CT image. Field of view 451x451 mm. Abdomen.

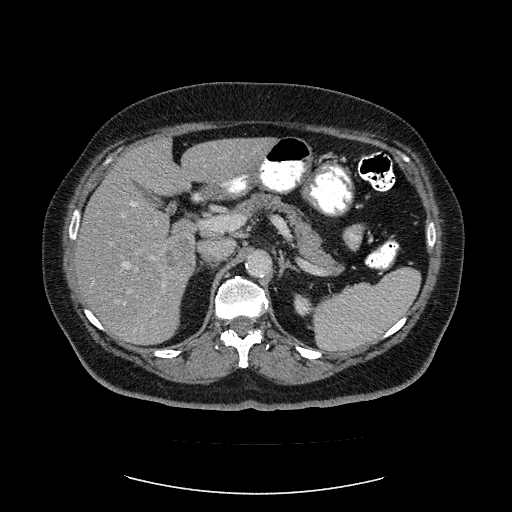
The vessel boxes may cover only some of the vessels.
Liver tumor at bbox=[162, 233, 192, 278].
Hepatic vessel at bbox=[122, 214, 125, 216]; bbox=[153, 311, 155, 312]; bbox=[150, 256, 155, 258]; bbox=[192, 229, 194, 240]; bbox=[123, 262, 130, 267]; bbox=[124, 302, 126, 304]; bbox=[225, 176, 244, 182]; bbox=[160, 265, 161, 267]; bbox=[128, 290, 131, 292]; bbox=[132, 202, 136, 205]; bbox=[116, 300, 119, 302]; bbox=[135, 267, 137, 270].